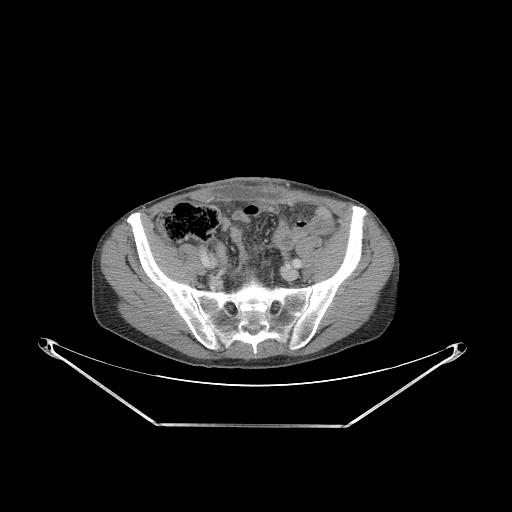
CT slice
Bone at left=127, top=207, right=365, bottom=352.